Computed tomography
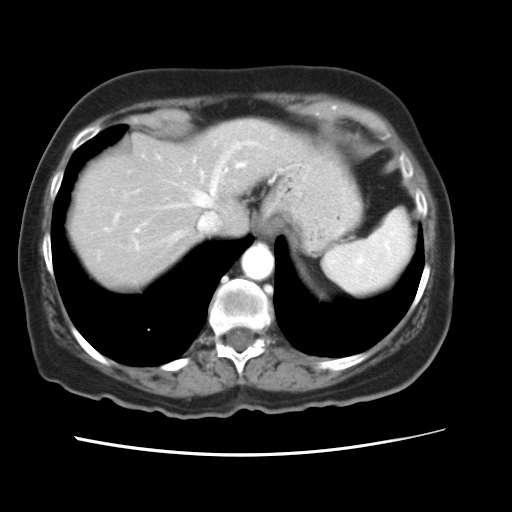

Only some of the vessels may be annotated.
Hepatic vessel: bounding box (135,226,141,232), (236,163,244,167), (134,241,138,248), (235,142,254,148), (209,162,226,196), (201,172,202,179), (193,191,203,205).